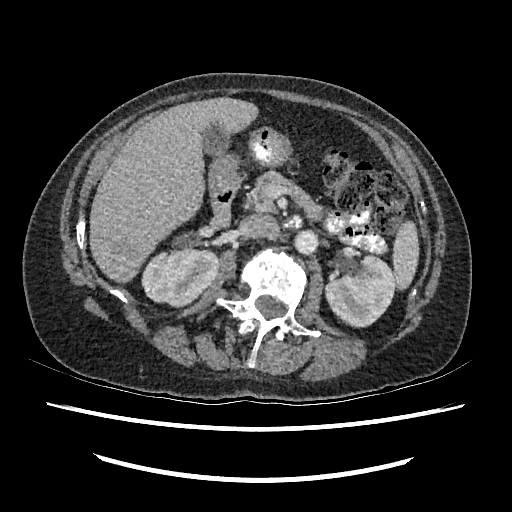

CT slice; Liver
<segmentation>
  <liver>(90,98,257,282)</liver>
  <hepatic_lesion>(118,246,130,252)</hepatic_lesion>
  <kidney>(325,256,396,326), (142,249,219,305)</kidney>
</segmentation>